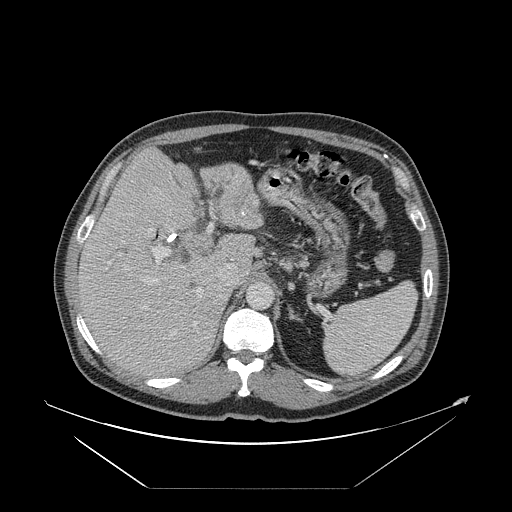

Liver | Computed tomography
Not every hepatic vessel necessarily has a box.
{"hepatic_vessel": ["rect(192, 322, 196, 327)", "rect(208, 224, 212, 231)", "rect(149, 229, 154, 236)", "rect(119, 253, 121, 255)", "rect(171, 330, 176, 335)", "rect(210, 202, 215, 219)", "rect(211, 263, 239, 290)", "rect(144, 278, 157, 284)", "rect(160, 229, 175, 242)", "rect(151, 248, 170, 268)", "rect(143, 306, 145, 308)", "rect(106, 262, 109, 263)", "rect(124, 266, 127, 268)", "rect(194, 289, 202, 296)"]}